FLAIR MRI.
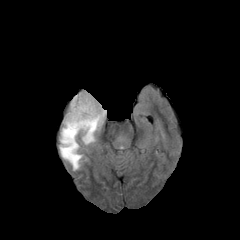
T1-weighted MRI.
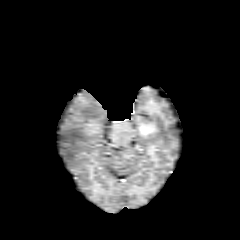
Post-contrast T1-weighted MR.
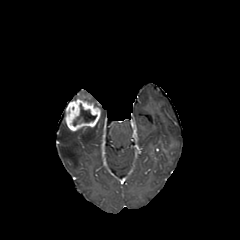
T2-weighted MRI.
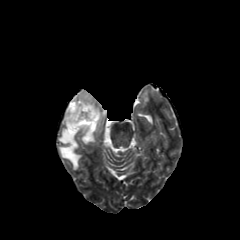
Brain
Edema: bounding box {"x1": 59, "y1": 108, "x2": 106, "y2": 170}.
Non-enhancing tumor core: bounding box {"x1": 73, "y1": 106, "x2": 96, "y2": 126}.
Enhancing tumor: bounding box {"x1": 63, "y1": 90, "x2": 100, "y2": 131}.